CT image. Abdomen. Slice 37 of 89. 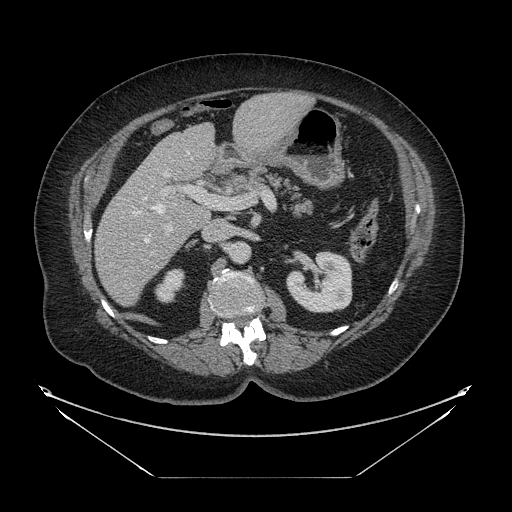
<segmentation>
  <pancreas>x1=284, y1=185, x2=312, y2=218; x1=248, y1=167, x2=282, y2=191</pancreas>
</segmentation>